MR. Hippocampus. 36x50 px. Field of view 36x50 mm. 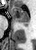

Segmented structures:
• posterior hippocampus: left=24, top=23, right=27, bottom=26
• anterior hippocampus: left=11, top=7, right=30, bottom=22